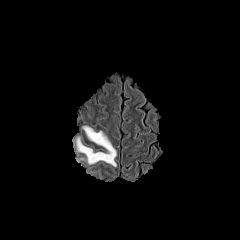
FLAIR magnetic resonance.
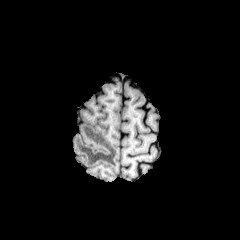
T1-weighted MR.
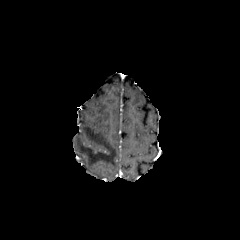
Post-contrast T1-weighted MR image.
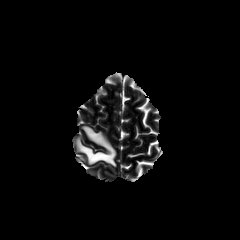
T2-weighted MRI.
Head
Findings:
• edema: 76:126:116:166